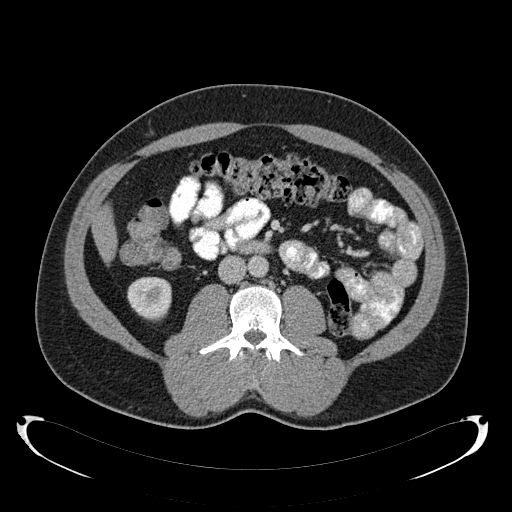 CT image

Kidney: <bbox>128, 277, 170, 318</bbox>.
Liver: <bbox>93, 207, 115, 260</bbox>.